CT | Field of view 330x330 mm | 512x512 | Liver

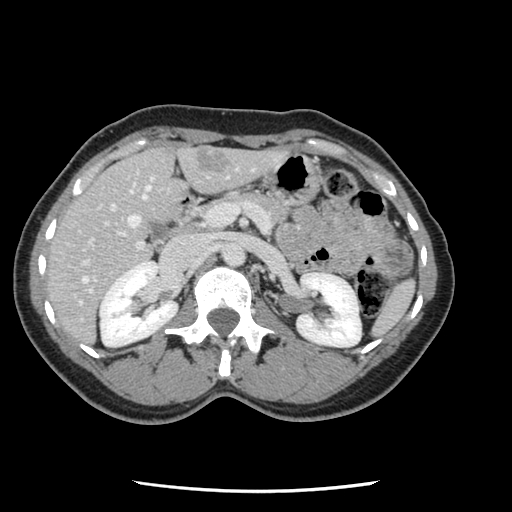

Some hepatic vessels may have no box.
{"liver_tumor": ["(196, 151, 228, 172)"], "hepatic_vessel": ["(150, 177, 152, 180)", "(84, 261, 86, 262)", "(82, 276, 87, 281)", "(110, 205, 114, 208)", "(119, 231, 123, 234)", "(130, 189, 132, 191)", "(146, 186, 149, 190)", "(136, 242, 142, 247)", "(89, 289, 91, 290)", "(89, 240, 91, 242)", "(127, 215, 138, 225)", "(142, 192, 146, 198)"]}